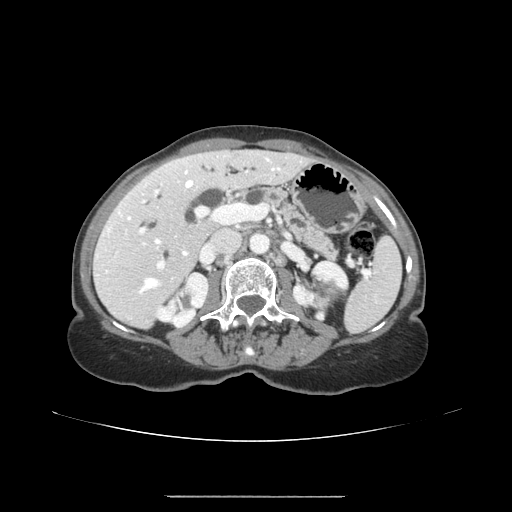

Computed tomography | Abdomen
Pancreas at region(243, 187, 337, 260).